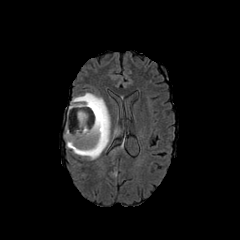
FLAIR MRI.
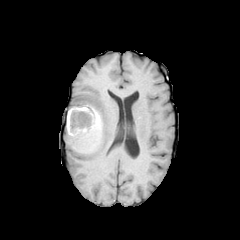
T1-weighted MR image of the same slice.
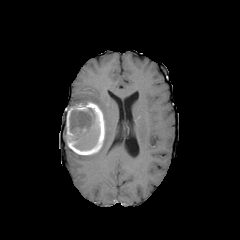
Post-contrast T1-weighted MR image.
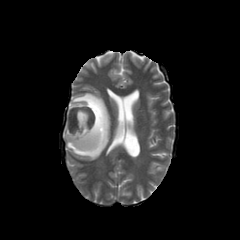
T2-weighted MR image of the same slice.
Non-enhancing tumor core at (69,108,99,148).
Enhancing tumor at (65,102,105,155).
Edema at (69,92,111,160).